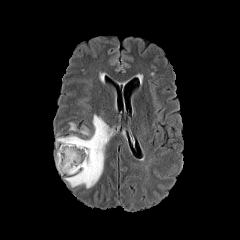
FLAIR MRI.
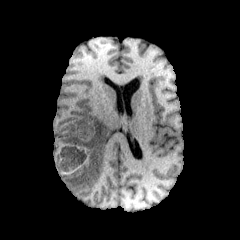
Same slice, T1-weighted MR image.
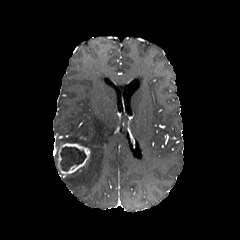
Post-contrast T1-weighted MR.
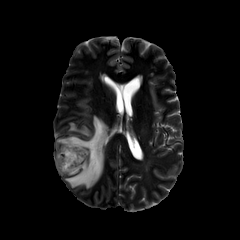
T2-weighted MRI.
240x240 | Brain
non-enhancing tumor core: <box>54,152,58,171</box>, <box>60,146,86,171</box> | enhancing tumor: <box>57,143,90,174</box> | edema: <box>56,115,111,189</box>